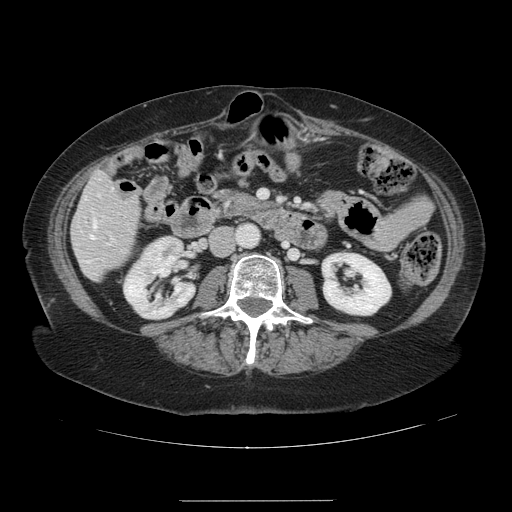

CT slice | Image size 512x512 | Liver
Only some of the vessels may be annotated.
hepatic_vessel:
  - rect(84, 196, 85, 198)
  - rect(92, 217, 95, 227)
  - rect(109, 235, 111, 242)
  - rect(90, 234, 94, 238)